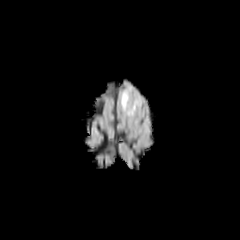
FLAIR magnetic resonance.
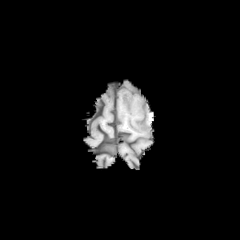
T1-weighted magnetic resonance.
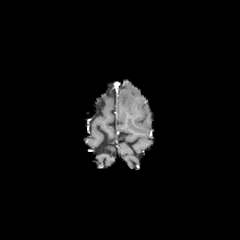
Post-contrast T1-weighted magnetic resonance of the same slice.
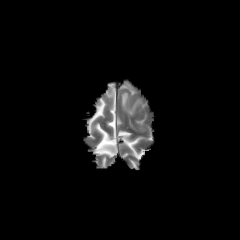
T2-weighted MR.
Edema: bounding box rect(121, 91, 128, 109).